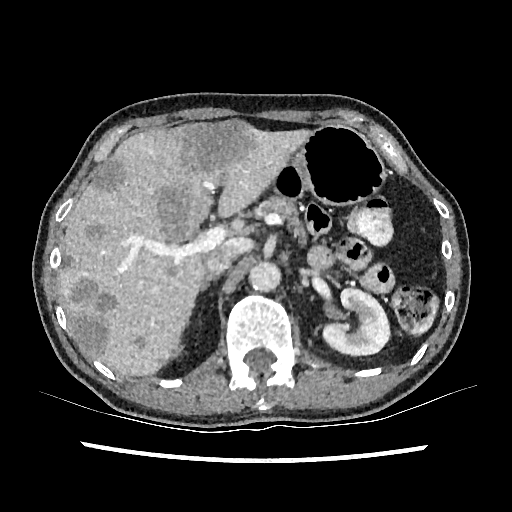 Liver; CT
The liver lies within 59 129 308 374. 2 kidney regions are located at 322 289 394 358, 313 278 329 297. 9 liver lesion regions are located at 61 254 74 269, 170 122 257 174, 133 336 146 349, 71 278 118 312, 68 312 108 355, 167 267 176 276, 92 160 122 190, 85 223 106 240, 157 186 192 240.